Brain; Image size 240x240
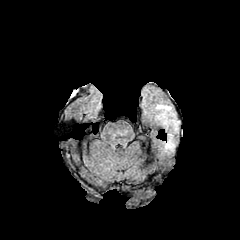
FLAIR MR image.
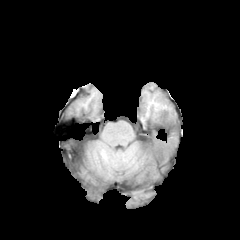
T1-weighted magnetic resonance.
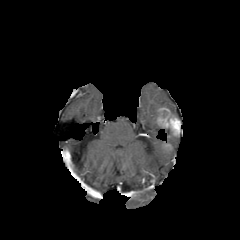
Post-contrast T1-weighted MRI.
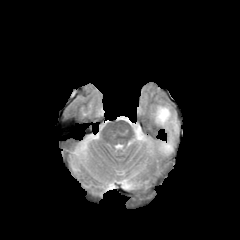
T2-weighted MR.
Enhancing tumor at bbox=[154, 107, 181, 155].
Edema at bbox=[153, 101, 173, 120].